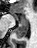

Medial temporal lobe, Magnetic resonance
2 anterior hippocampus regions are located at {"x1": 19, "y1": 16, "x2": 28, "y2": 22}, {"x1": 12, "y1": 12, "x2": 18, "y2": 20}. The posterior hippocampus lies within {"x1": 14, "y1": 23, "x2": 28, "y2": 38}.